FLAIR MRI.
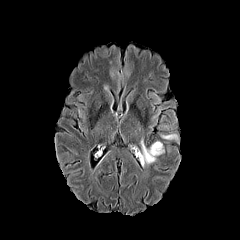
T1-weighted MR image.
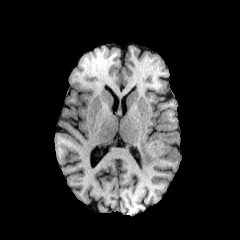
Post-contrast T1-weighted MRI.
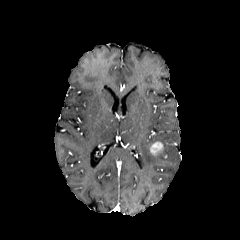
T2-weighted MR.
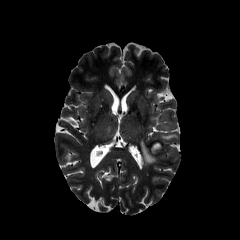
240x240 px. Brain.
Edema: bounding box (139,136,156,165), (161,134,176,139).
Enhancing tumor: bounding box (149,142,164,156).